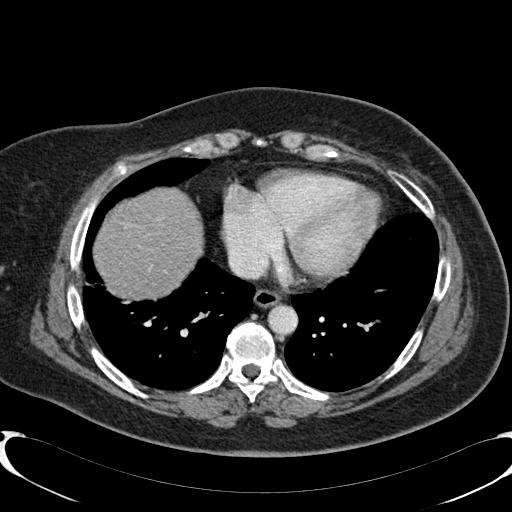 Abdomen; CT slice
The liver is bounded by (94,189,201,296).